CT; Abdomen

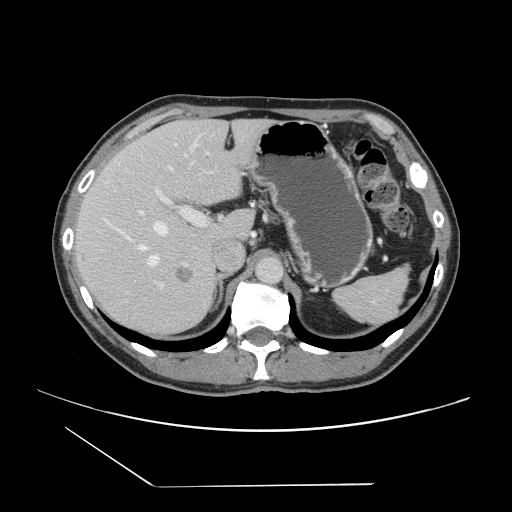

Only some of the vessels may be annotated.
<segmentation>
  <liver_tumor>174 265 193 282</liver_tumor>
  <hepatic_vessel>141 155 142 158, 185 153 186 156, 207 171 212 172, 169 167 172 169, 138 245 138 248, 158 282 161 282, 193 139 200 147, 191 162 193 164</hepatic_vessel>
</segmentation>